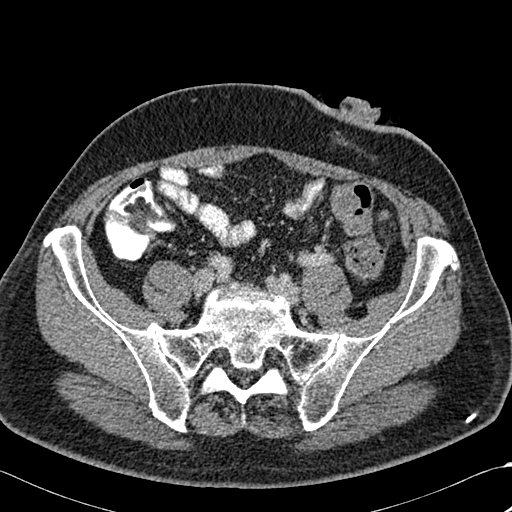

CT slice.
The bone appears at box=[44, 226, 457, 431].